FLAIR magnetic resonance.
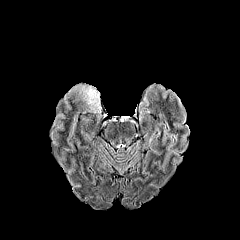
T1-weighted MR image.
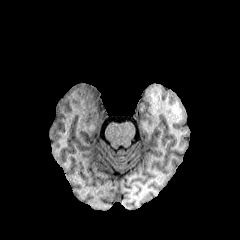
Post-contrast T1-weighted MR image.
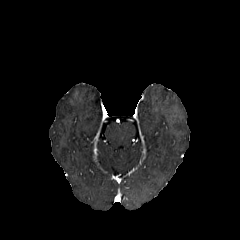
T2-weighted MRI.
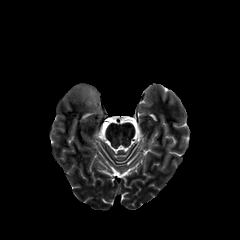
Head.
Edema: 70:84:101:115.